FLAIR MR.
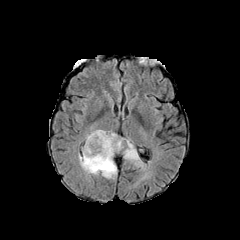
T1-weighted MR image.
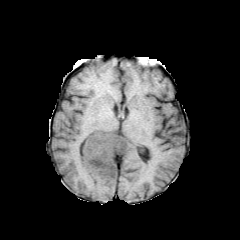
Post-contrast T1-weighted MR image.
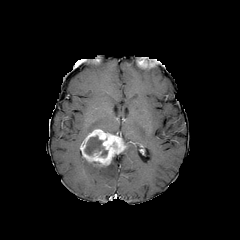
T2-weighted magnetic resonance.
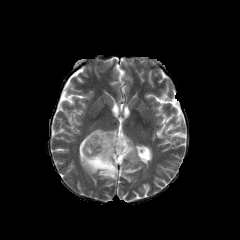
240x240
edema:
  - region(78, 154, 117, 179)
  - region(123, 143, 143, 168)
enhancing_tumor:
  - region(79, 129, 127, 167)
non-enhancing_tumor_core:
  - region(85, 136, 101, 154)